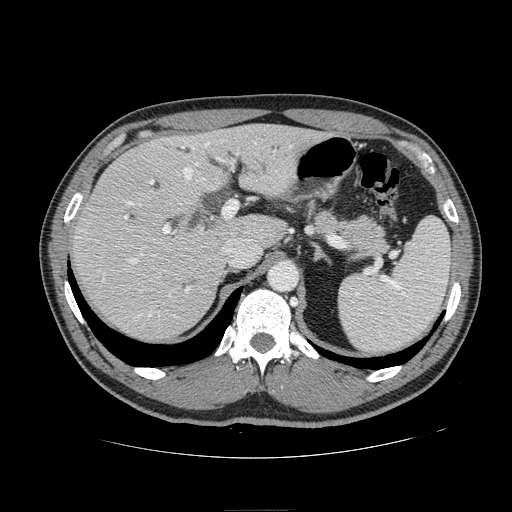 CT
The pancreas lies within (left=314, top=211, right=388, bottom=254).